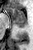

MR
<segmentation>
  <anterior_hippocampus>box=[7, 8, 27, 22]</anterior_hippocampus>
  <posterior_hippocampus>box=[15, 23, 25, 26]</posterior_hippocampus>
</segmentation>